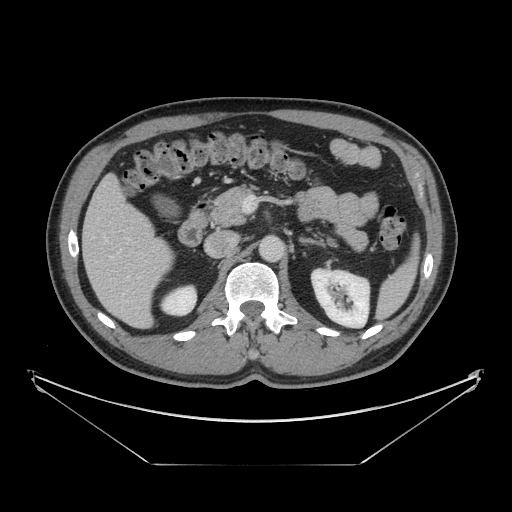
CT | 512x512 px
2 pancreas regions appear at box=[209, 186, 252, 226]; box=[312, 229, 335, 245].